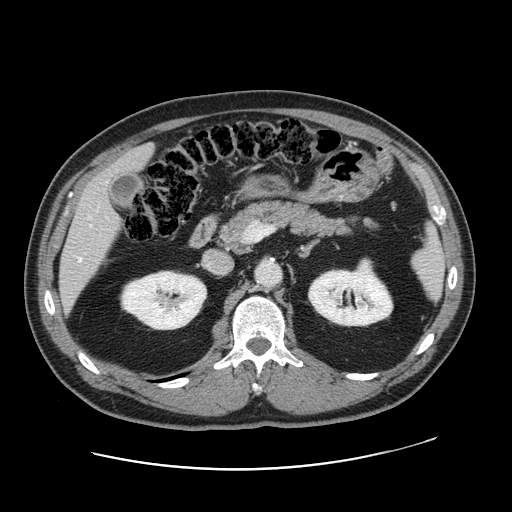 CT scan slice, Liver

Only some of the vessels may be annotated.
hepatic_vessel:
  - (89,224,91,226)
  - (78,257,81,260)
  - (66,303,68,305)
  - (106,181,107,182)
  - (115,214,119,221)
  - (145,144,152,148)
  - (88,215,91,218)